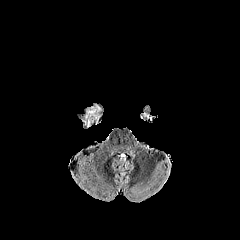
FLAIR magnetic resonance.
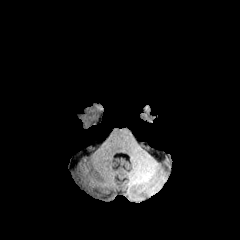
T1-weighted MR.
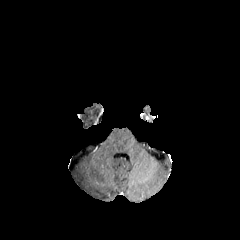
Post-contrast T1-weighted MR.
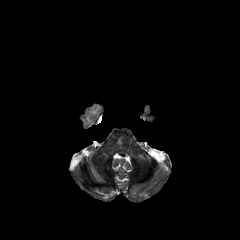
T2-weighted MRI.
Edema = 82:104:101:127.